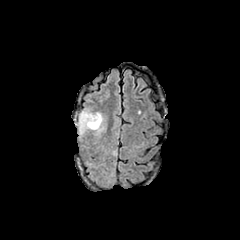
FLAIR magnetic resonance.
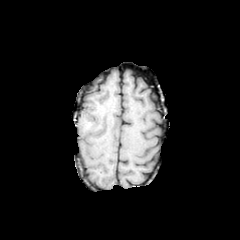
Same slice, T1-weighted MR image.
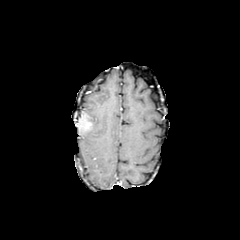
Post-contrast T1-weighted magnetic resonance.
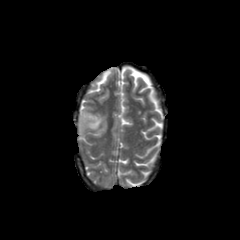
T2-weighted MRI.
Edema: bounding box (left=82, top=111, right=103, bottom=134).
Enhancing tumor: bounding box (left=78, top=112, right=90, bottom=134).